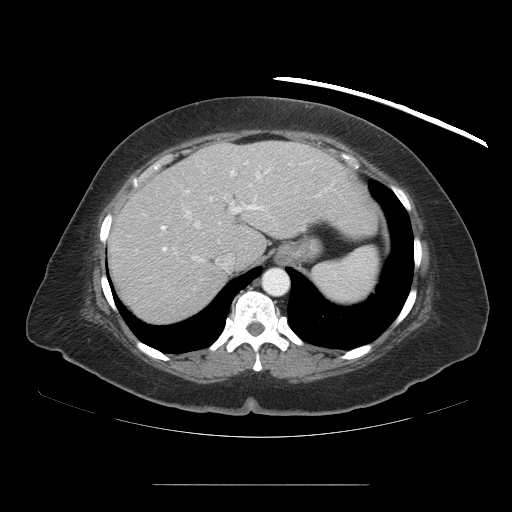 Liver. Computed tomography. Image size 512x512.
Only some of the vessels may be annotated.
13 hepatic vessel regions are located at [229, 170, 235, 176], [162, 246, 167, 251], [192, 256, 205, 263], [184, 190, 189, 193], [160, 225, 165, 230], [249, 183, 251, 186], [230, 196, 262, 213], [209, 197, 212, 200], [255, 170, 262, 181], [216, 254, 233, 270], [194, 221, 199, 227], [224, 196, 225, 197], [184, 208, 190, 217].